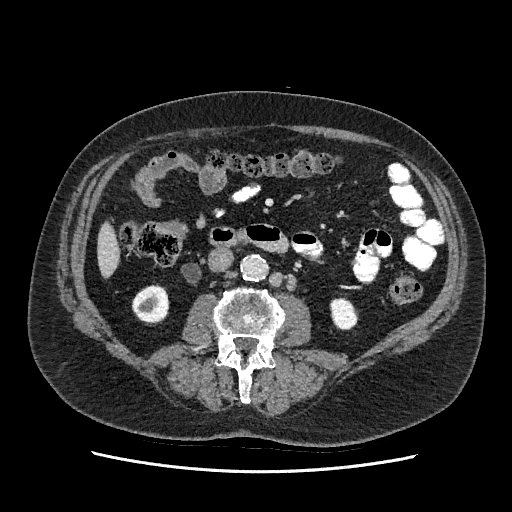 CT image, Abdomen

kidney:
  - 331,300,356,328
  - 133,286,167,321
liver:
  - 97,223,118,276